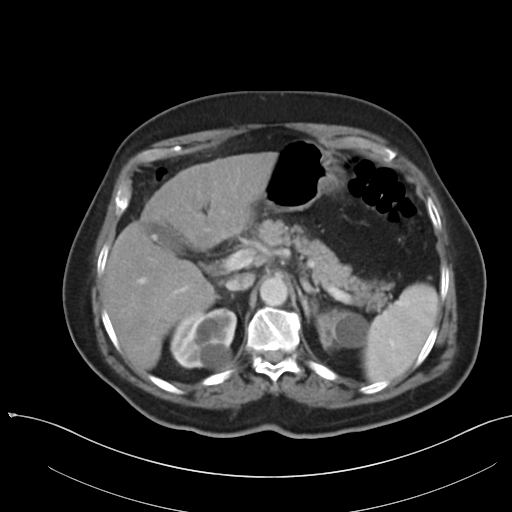

CT slice | Abdomen

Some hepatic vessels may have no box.
Hepatic vessel = {"x1": 205, "y1": 228, "x2": 209, "y2": 231}, {"x1": 200, "y1": 295, "x2": 202, "y2": 298}, {"x1": 208, "y1": 286, "x2": 211, "y2": 291}, {"x1": 197, "y1": 214, "x2": 200, "y2": 216}, {"x1": 231, "y1": 187, "x2": 234, "y2": 189}, {"x1": 151, "y1": 337, "x2": 155, "y2": 339}, {"x1": 137, "y1": 277, "x2": 145, "y2": 283}, {"x1": 222, "y1": 210, "x2": 224, "y2": 212}.